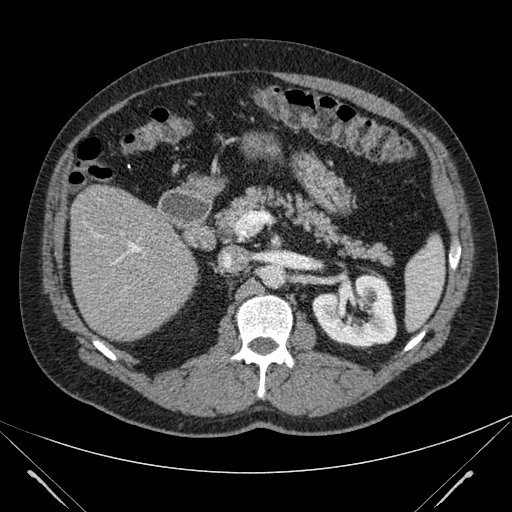 CT slice
kidney: x1=313 y1=276 x2=395 y2=345 | liver: x1=71 y1=185 x2=197 y2=340